CT image; Slice 94/139

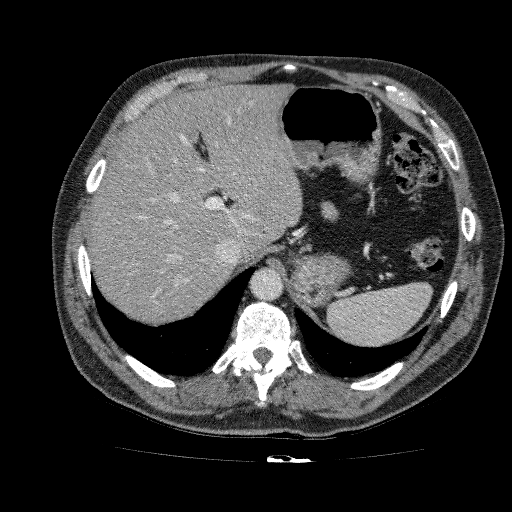

Segmented structures:
- liver: <box>85,83,301,323</box>